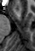

MRI slice
anterior_hippocampus:
  - 14, 7, 18, 10